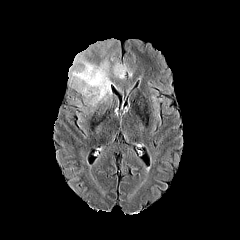
FLAIR magnetic resonance.
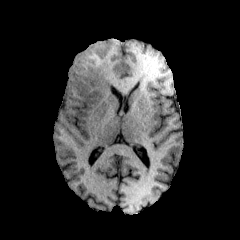
T1-weighted magnetic resonance.
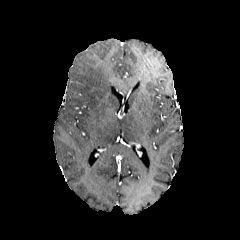
Post-contrast T1-weighted MR image of the same slice.
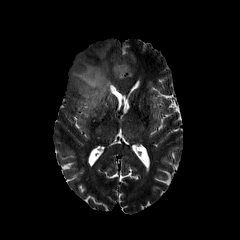
T2-weighted magnetic resonance of the same slice.
Head | 240x240
Edema: bounding box 113 63 132 79, 69 57 115 106.